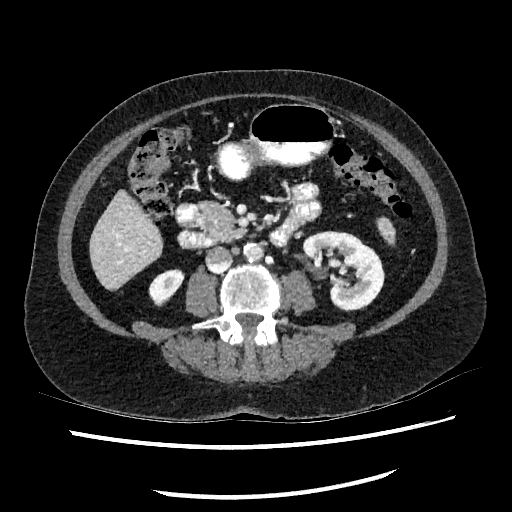

512x512 px, CT scan slice

{"kidney": ["[x1=304, y1=232, x2=383, y2=309]", "[x1=150, y1=271, x2=183, y2=302]"], "liver": ["[x1=91, y1=191, x2=161, y2=289]"]}